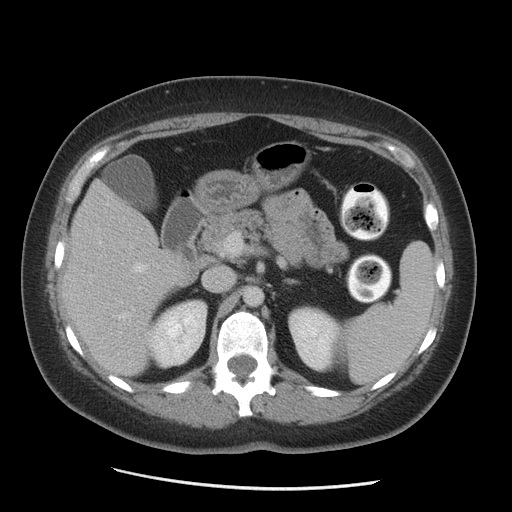 Abdomen. CT scan slice. kidney: (290, 310, 338, 367), (156, 307, 204, 360) | liver: (62, 180, 190, 376)